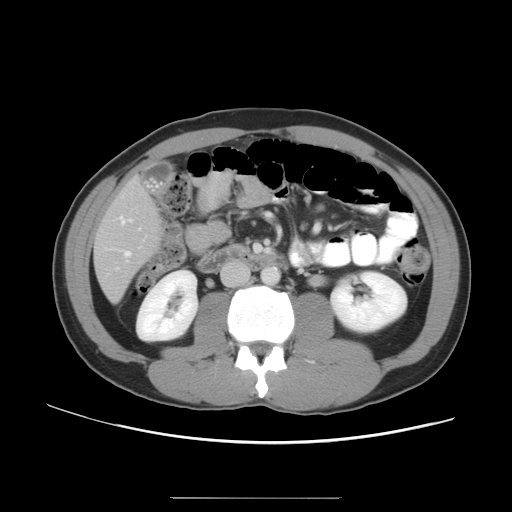 Liver | CT image
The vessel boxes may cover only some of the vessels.
Hepatic vessel — <box>120,216,132,224</box>, <box>131,180,135,184</box>, <box>116,268,118,269</box>, <box>105,247,131,261</box>, <box>139,228,140,229</box>.